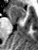 Medial temporal lobe | MR image

The anterior hippocampus is located at 7, 6, 25, 21.